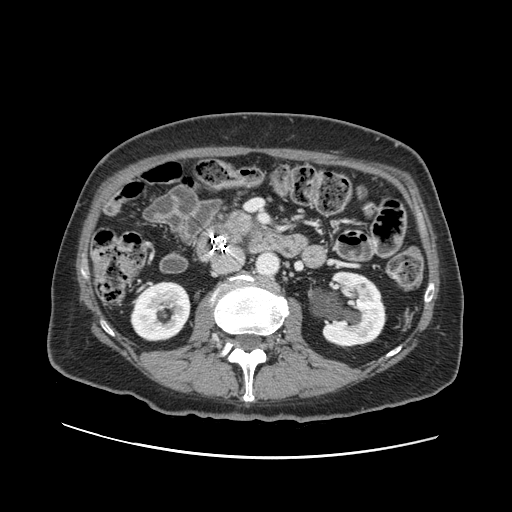

CT slice
pancreatic tumor: [222, 211, 255, 237] | pancreas: [213, 209, 257, 246]